Head
FLAIR MRI.
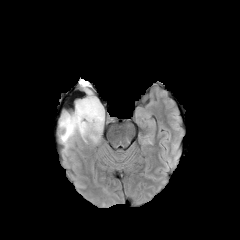
T1-weighted MRI.
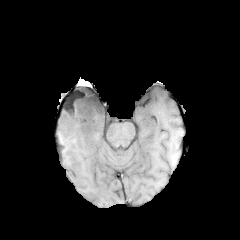
Post-contrast T1-weighted magnetic resonance.
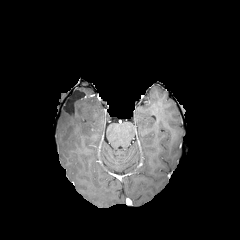
T2-weighted MRI.
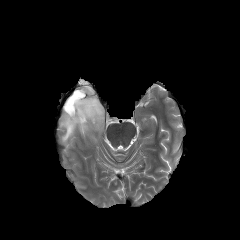
Non-enhancing tumor core = region(80, 94, 98, 109); region(90, 102, 103, 112).
Edema = region(59, 82, 105, 153).